Abdomen, Image width 408 mm, 512x512 px, CT
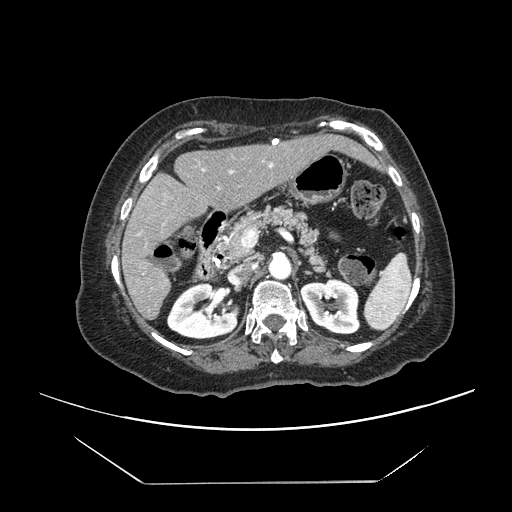
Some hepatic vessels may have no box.
Hepatic vessel = region(230, 171, 232, 172); region(241, 229, 256, 247).